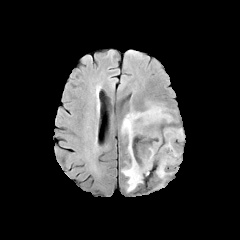
FLAIR MR image.
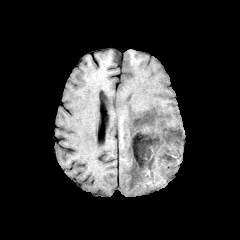
T1-weighted MRI.
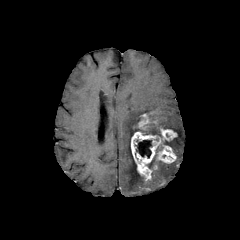
Post-contrast T1-weighted MRI.
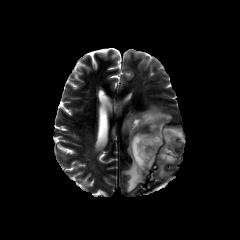
T2-weighted MR.
Head.
Findings:
- edema: [157, 161, 170, 178], [121, 105, 172, 192], [164, 127, 183, 157]
- enhancing tumor: [160, 129, 176, 140], [157, 145, 176, 163], [131, 132, 161, 178], [138, 114, 149, 129]
- non-enhancing tumor core: [134, 139, 152, 158], [136, 113, 171, 158]